MR | Hippocampus
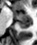
The anterior hippocampus is located at 13,11,30,19. The posterior hippocampus lies within 17,20,30,28.